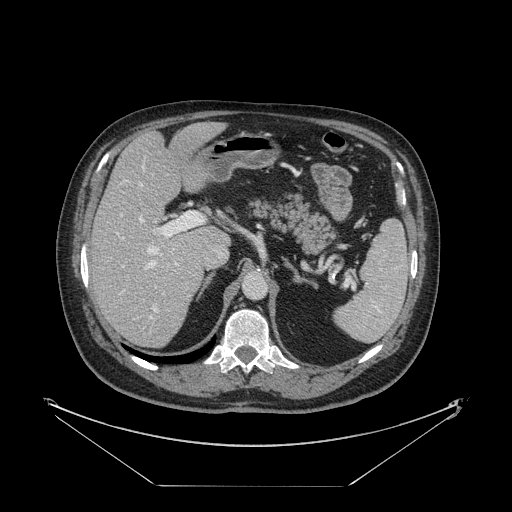 Liver | CT scan slice
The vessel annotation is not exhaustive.
Hepatic vessel at region(139, 216, 142, 221); region(153, 305, 156, 310).